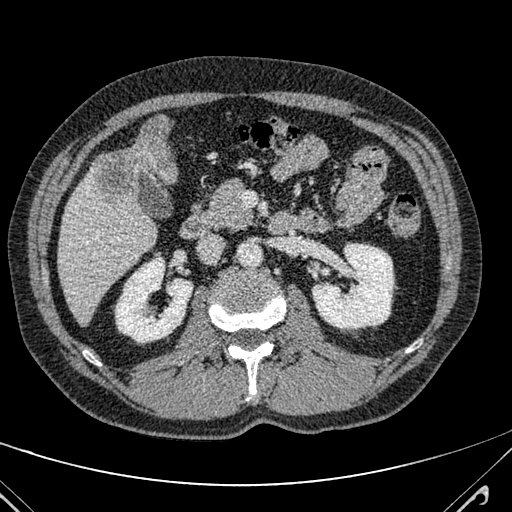

CT

liver_lesion:
  - region(96, 116, 176, 201)
liver:
  - region(59, 162, 154, 323)